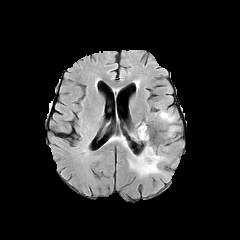
FLAIR MRI.
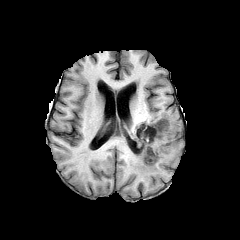
T1-weighted MR image.
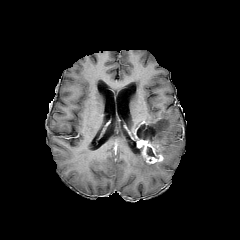
Same slice, post-contrast T1-weighted MR.
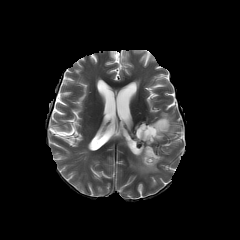
Same slice, T2-weighted MR image.
Image size 240x240.
3 edema regions are located at [156,109,177,136], [128,146,162,176], [152,141,168,161]. The non-enhancing tumor core is at [135,122,161,154]. The enhancing tumor is at [135,136,163,163].